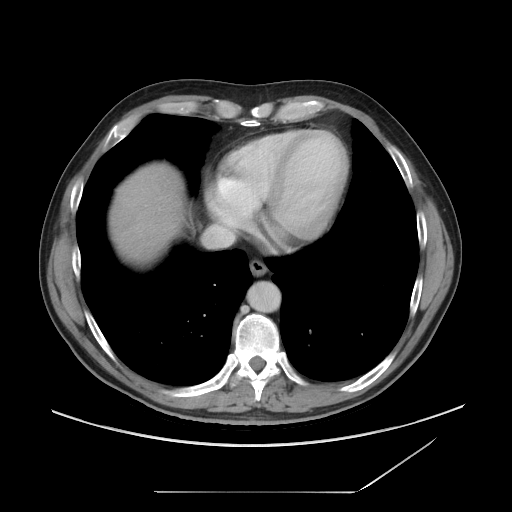

CT scan slice; Abdomen
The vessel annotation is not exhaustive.
<segmentation>
  <hepatic_vessel>208 226 226 236, 218 212 227 223</hepatic_vessel>
</segmentation>